CT 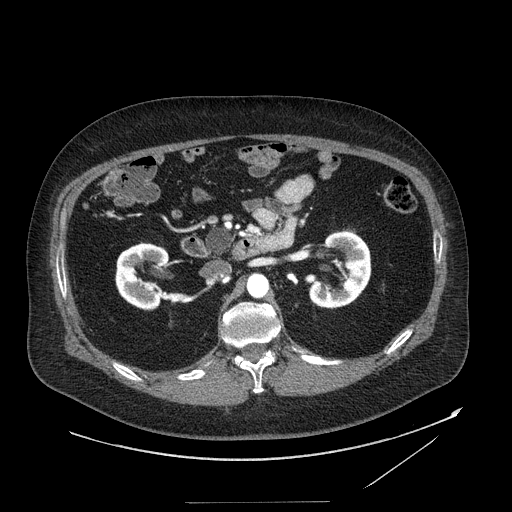

<segmentation>
  <pancreatic_tumor>region(206, 228, 232, 252)</pancreatic_tumor>
  <pancreas>region(204, 226, 234, 258)</pancreas>
</segmentation>